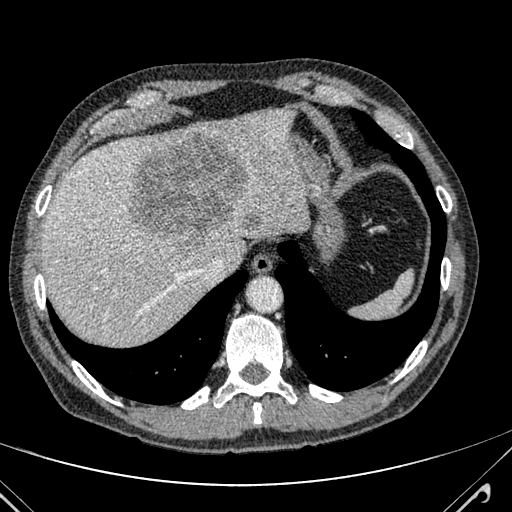 512x512 px; CT image; Abdomen

The liver is at left=41, top=110, right=308, bottom=344. 2 liver lesion regions are bounded by left=244, top=212, right=262, bottom=229; left=131, top=132, right=247, bottom=249.